Field of view 240x240 mm | Slice 80/155
FLAIR MR image.
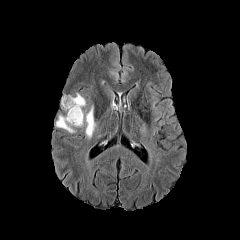
T1-weighted MR image.
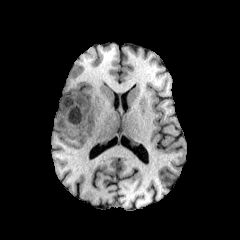
Post-contrast T1-weighted MR.
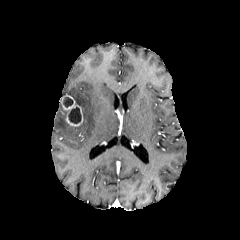
T2-weighted magnetic resonance.
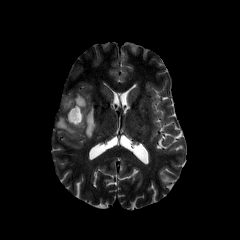
Enhancing tumor: (x1=61, y1=94, x2=83, y2=127).
Edema: (x1=55, y1=116, x2=76, y2=133), (x1=78, y1=105, x2=95, y2=139), (x1=73, y1=93, x2=87, y2=108).
Non-enhancing tumor core: (x1=68, y1=107, x2=81, y2=123), (x1=62, y1=97, x2=73, y2=108).